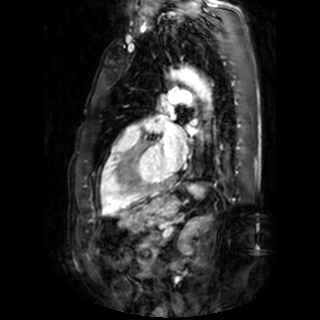

MR; Cardiac

• left atrium: (left=188, top=127, right=197, bottom=135), (left=156, top=118, right=186, bottom=169)